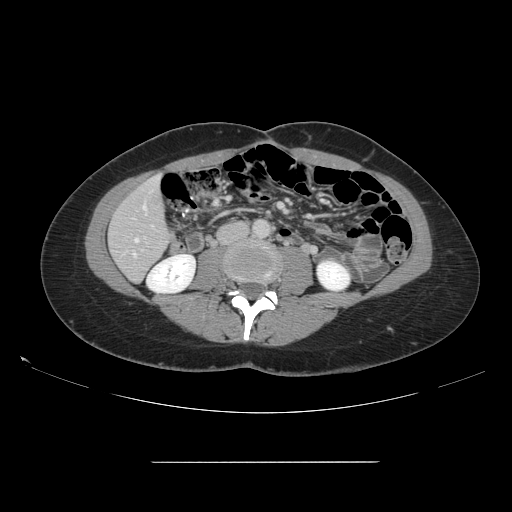
Liver, CT scan slice
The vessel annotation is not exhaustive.
6 hepatic vessel regions appear at {"x1": 142, "y1": 204, "x2": 146, "y2": 214}, {"x1": 150, "y1": 190, "x2": 152, "y2": 192}, {"x1": 135, "y1": 239, "x2": 138, "y2": 241}, {"x1": 151, "y1": 225, "x2": 153, "y2": 227}, {"x1": 133, "y1": 252, "x2": 136, "y2": 256}, {"x1": 149, "y1": 177, "x2": 158, "y2": 183}.